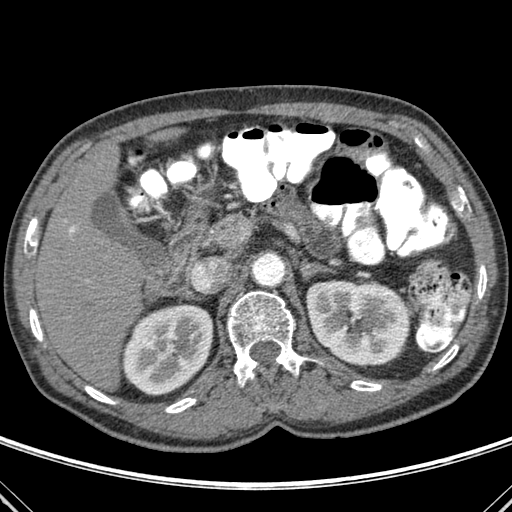 512x512 px, CT scan slice, Abdomen

Bone: l=454, t=187, r=467, b=210; l=228, t=291, r=315, b=385; l=477, t=265, r=486, b=298; l=351, t=380, r=381, b=391; l=29, t=309, r=42, b=341; l=433, t=344, r=458, b=369; l=24, t=218, r=36, b=252; l=85, t=386, r=114, b=404; l=165, t=398, r=196, b=412.
Liver: l=151, t=128, r=183, b=140; l=36, t=151, r=147, b=389.
Kidney: l=307, t=282, r=408, b=364; l=124, t=306, r=211, b=393.